CT
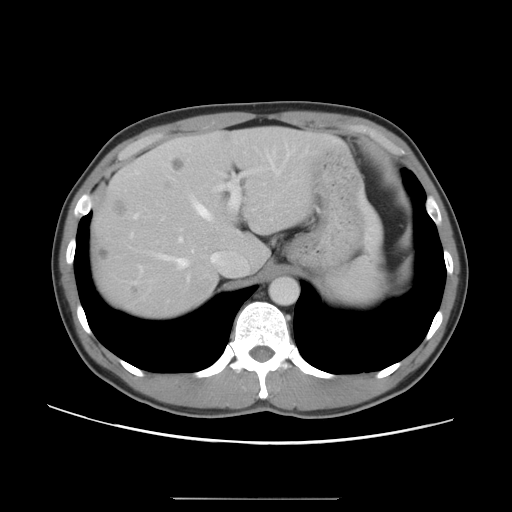

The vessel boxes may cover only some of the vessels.
- liver tumor: [117,202,126,215], [128,287,139,297], [171,158,183,171], [96,248,108,259], [162,181,172,190]
- hepatic vessel: [180,238,182,242], [154,253,189,268], [215,183,230,190], [134,214,138,218], [267,152,280,174], [192,198,213,220], [287,145,293,157]